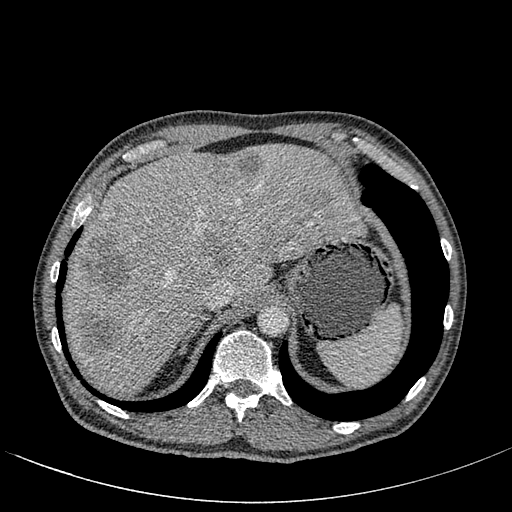

Abdomen. CT.
The liver appears at 65, 144, 366, 394. 6 focal liver lesion regions appear at 79, 311, 121, 351; 205, 235, 235, 265; 261, 234, 278, 249; 203, 151, 264, 187; 83, 235, 131, 292; 315, 192, 330, 207.